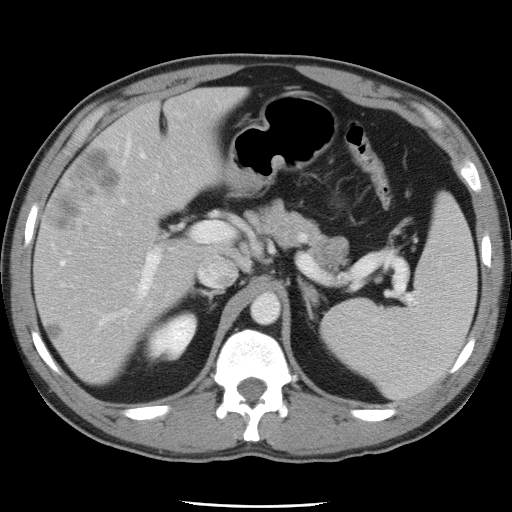 Abdomen. Image size 512x512. CT scan slice.
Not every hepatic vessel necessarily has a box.
hepatic_vessel:
  - bbox(139, 254, 158, 293)
  - bbox(101, 319, 103, 321)
  - bbox(140, 153, 142, 155)
  - bbox(61, 262, 63, 264)
  - bbox(196, 222, 228, 241)